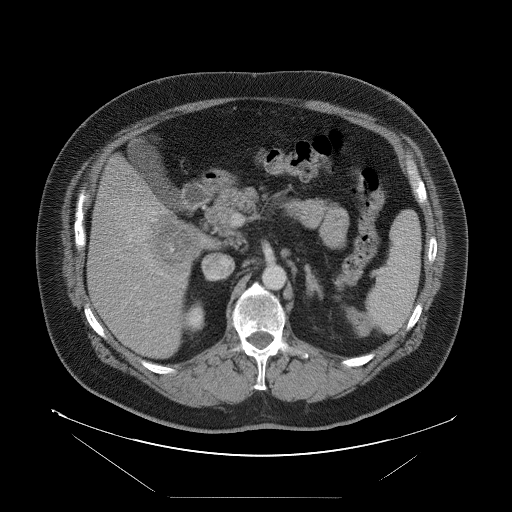
CT scan slice. Liver.

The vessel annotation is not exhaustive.
Annotated regions:
- hepatic vessel: 135 286 138 288, 151 218 156 221, 127 231 128 232, 145 257 151 260, 144 226 147 229, 158 270 161 274, 138 301 140 304, 125 234 132 241, 125 225 127 227
- liver tumor: 154 214 204 266